FLAIR MR.
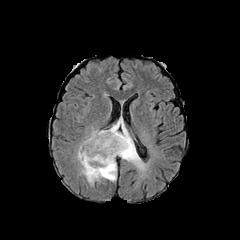
T1-weighted MR image.
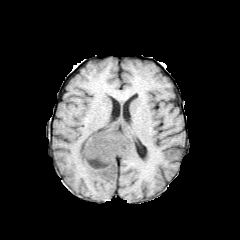
Post-contrast T1-weighted MRI.
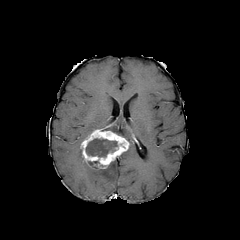
T2-weighted MR image.
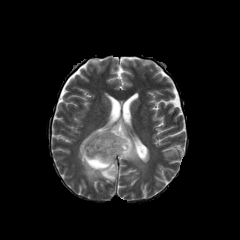
240x240 px, Head
The enhancing tumor lies within [x1=80, y1=129, x2=129, y2=168]. The non-enhancing tumor core is located at [x1=86, y1=139, x2=116, y2=156]. 2 edema regions are located at [x1=77, y1=146, x2=117, y2=185], [x1=102, y1=114, x2=146, y2=170].